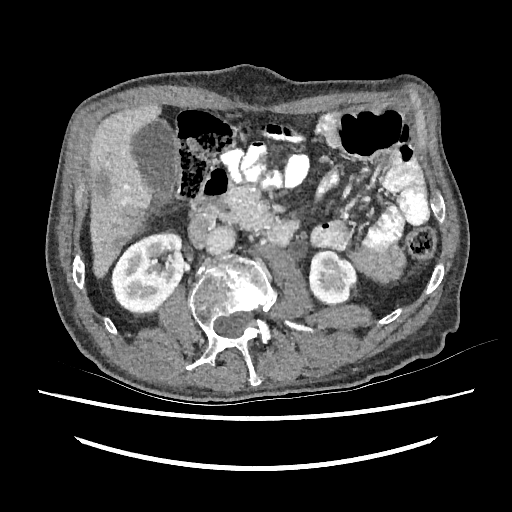 512x512 px | Abdomen | CT scan slice
kidney:
  - box(309, 251, 355, 303)
  - box(112, 234, 185, 311)
liver:
  - box(89, 105, 159, 277)
liver_lesion:
  - box(120, 205, 142, 232)
  - box(104, 235, 127, 251)
  - box(95, 170, 110, 197)